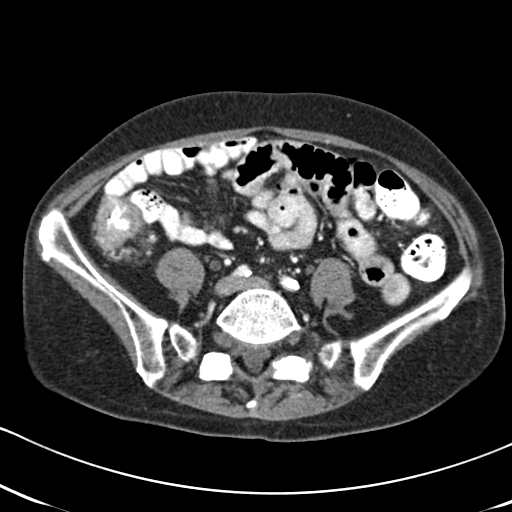 CT; Image size 512x512
colon_tumor:
  - bbox=[95, 196, 140, 249]